Computed tomography 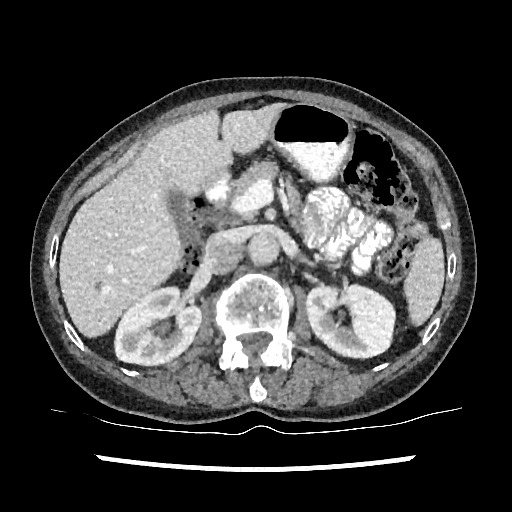
The liver appears at 61:104:284:336. 2 kidney regions are bounded by 307:287:394:356, 115:288:200:364.